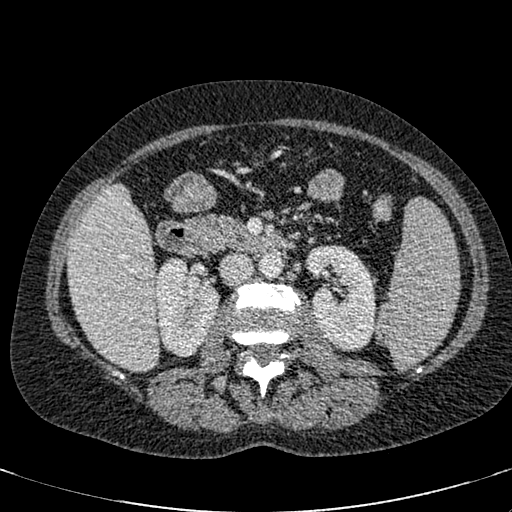 Computed tomography | 512x512
Segmented structures:
• liver: {"x1": 67, "y1": 184, "x2": 158, "y2": 370}
• kidney: {"x1": 156, "y1": 259, "x2": 218, "y2": 356}, {"x1": 307, "y1": 246, "x2": 374, "y2": 349}